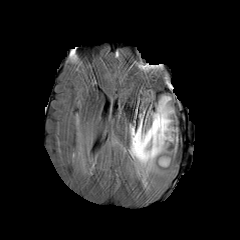
FLAIR MR image.
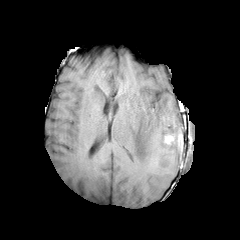
T1-weighted MRI.
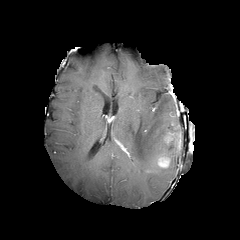
Post-contrast T1-weighted magnetic resonance.
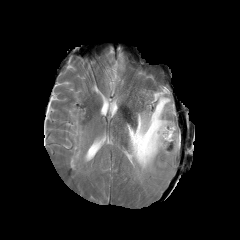
Same slice, T2-weighted MR image.
240x240
edema:
  - <bbox>126, 95, 178, 182</bbox>
enhancing_tumor:
  - <bbox>158, 158, 168, 166</bbox>